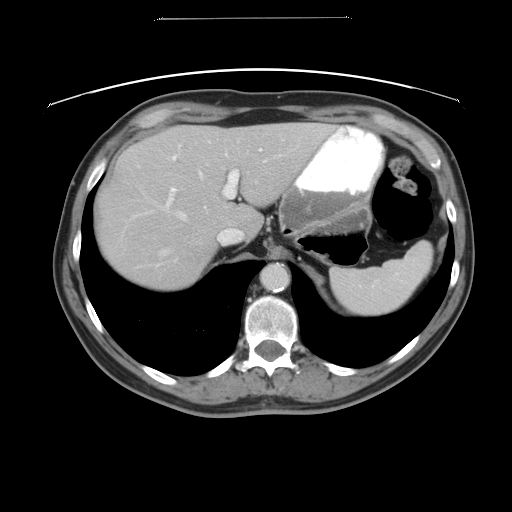

CT scan slice

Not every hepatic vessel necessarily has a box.
hepatic vessel: 172, 154, 177, 159; 278, 154, 281, 155; 179, 146, 180, 150; 165, 187, 176, 210; 133, 210, 150, 217; 223, 168, 238, 197; 218, 228, 243, 242; 260, 148, 261, 149; 174, 258, 177, 261; 178, 212, 186, 218; 161, 248, 169, 254